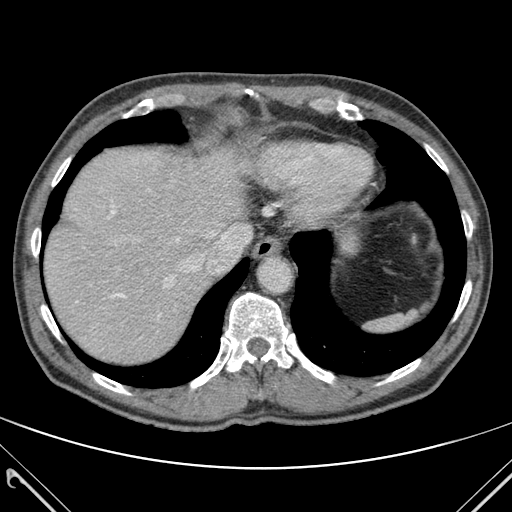
CT image
Bone: box(191, 293, 333, 387); box(31, 228, 40, 256); box(41, 305, 60, 340); box(52, 158, 70, 186); box(426, 145, 447, 171); box(93, 374, 129, 394); box(384, 359, 420, 382); box(462, 213, 472, 236); box(454, 281, 471, 319).
Lung: box(290, 120, 466, 375); box(73, 257, 249, 387); box(42, 110, 187, 240).
Liver: box(44, 147, 244, 364).